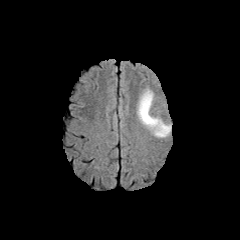
FLAIR MR image.
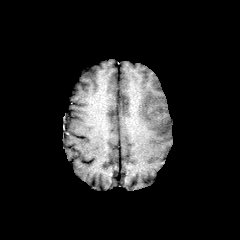
T1-weighted magnetic resonance of the same slice.
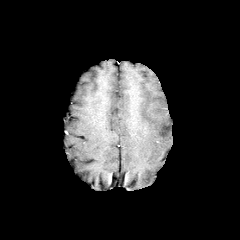
Post-contrast T1-weighted MR.
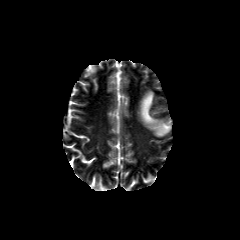
Same slice, T2-weighted magnetic resonance.
• edema: {"x1": 137, "y1": 88, "x2": 171, "y2": 138}